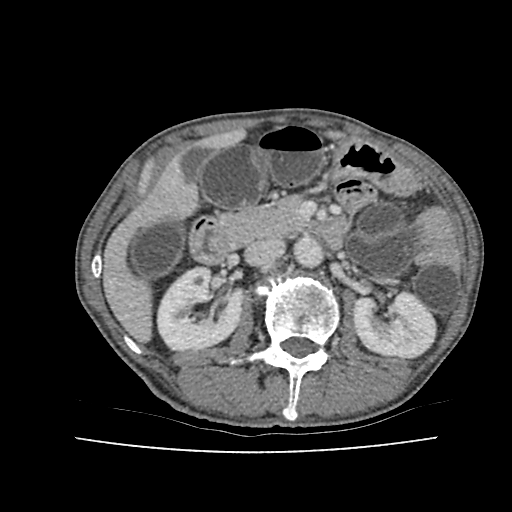
512x512, CT image

{
  "liver": [
    "bbox(103, 165, 191, 337)",
    "bbox(211, 136, 239, 143)"
  ],
  "kidney": [
    "bbox(158, 268, 241, 349)",
    "bbox(354, 293, 434, 357)"
  ]
}